Head.
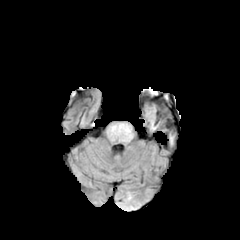
FLAIR MRI.
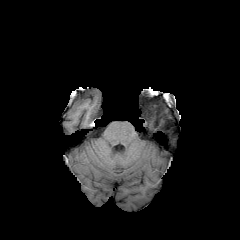
T1-weighted MRI.
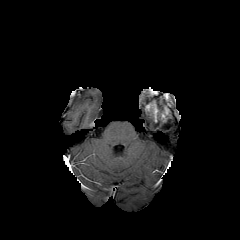
Post-contrast T1-weighted magnetic resonance.
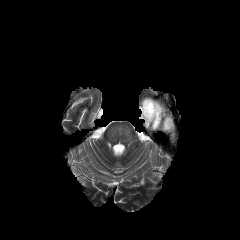
T2-weighted magnetic resonance.
The enhancing tumor is located at left=144, top=104, right=157, bottom=121. The non-enhancing tumor core appears at left=156, top=106, right=165, bottom=121.